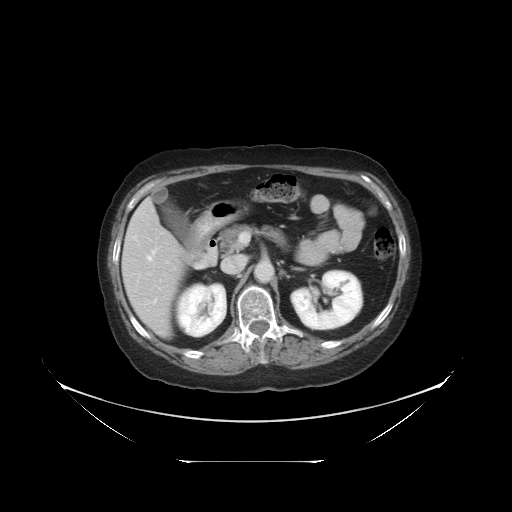 CT scan slice
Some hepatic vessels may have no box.
<segmentation>
  <hepatic_vessel>(left=147, top=256, right=151, bottom=260), (left=222, top=256, right=245, bottom=272), (left=151, top=299, right=156, bottom=303), (left=151, top=248, right=157, bottom=254)</hepatic_vessel>
</segmentation>